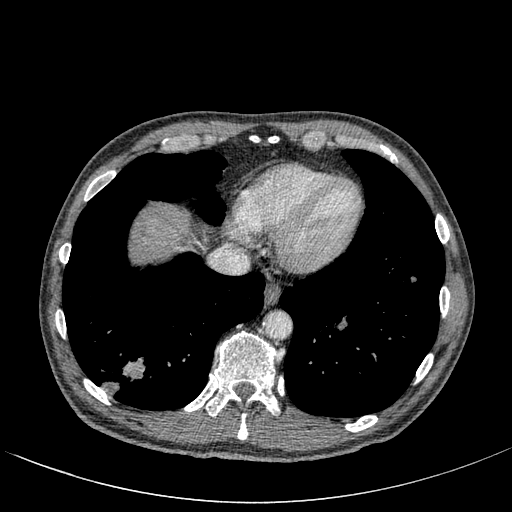 CT

{"liver": ["x1=131 y1=208 x2=184 y2=261"]}